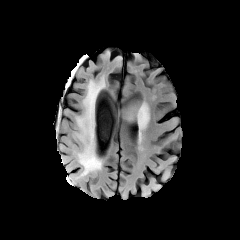
FLAIR magnetic resonance.
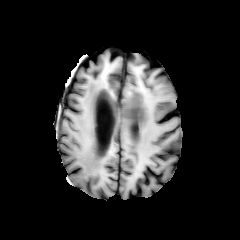
Same slice, T1-weighted MR.
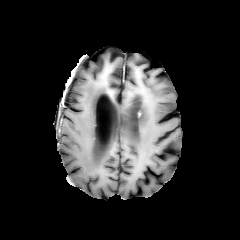
Post-contrast T1-weighted MRI of the same slice.
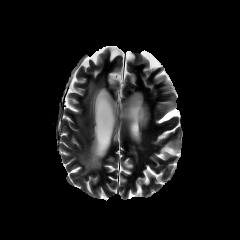
T2-weighted magnetic resonance.
240x240.
The edema is at bbox(72, 82, 103, 177).